Slice 360/560, Computed tomography, Abdomen
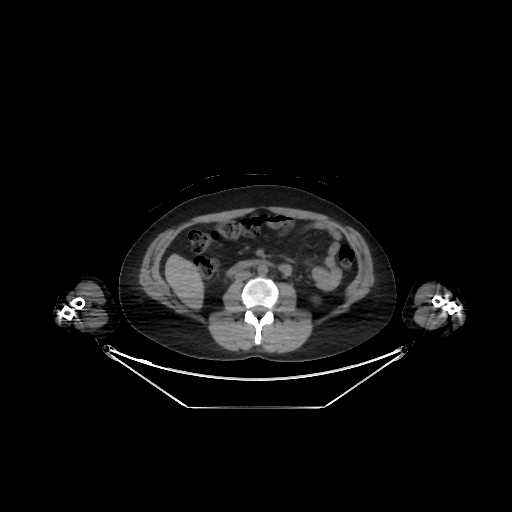

The liver is located at (165,254,203,308).